FLAIR magnetic resonance.
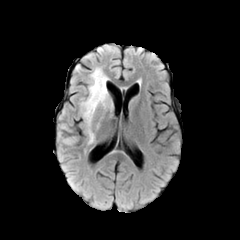
T1-weighted magnetic resonance.
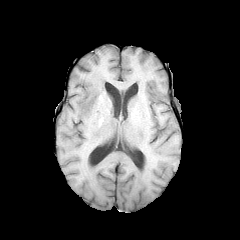
Post-contrast T1-weighted magnetic resonance.
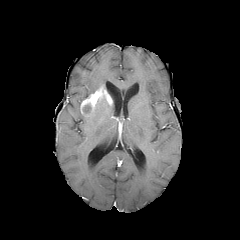
T2-weighted MRI.
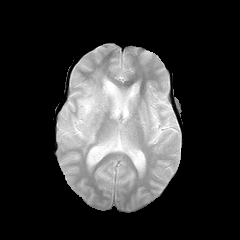
Head
Enhancing tumor — x1=80 y1=85 x2=109 y2=113.
Edema — x1=82 y1=100 x2=112 y2=144, x1=59 y1=118 x2=77 y2=144, x1=78 y1=68 x2=109 y2=101.
Non-enhancing tumor core — x1=82 y1=105 x2=91 y2=115.